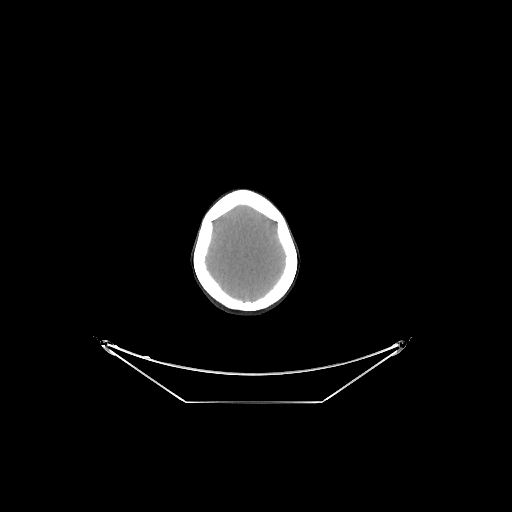 CT scan slice
Segmented structures:
- brain: box=[204, 204, 286, 302]